MR image; Hippocampus; Slice index 5
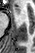
• anterior hippocampus: (15, 7, 20, 12)